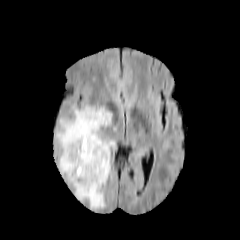
FLAIR magnetic resonance.
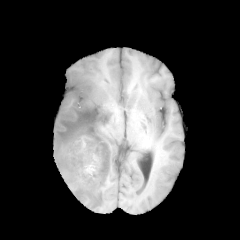
T1-weighted magnetic resonance.
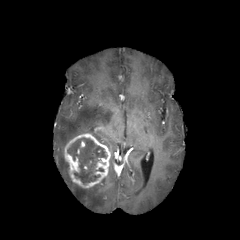
Post-contrast T1-weighted MRI.
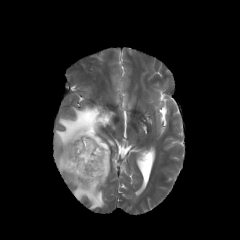
T2-weighted MR image of the same slice.
* enhancing tumor: bbox=[64, 133, 111, 188]
* non-enhancing tumor core: bbox=[67, 138, 106, 185]
* edema: bbox=[55, 105, 113, 209]